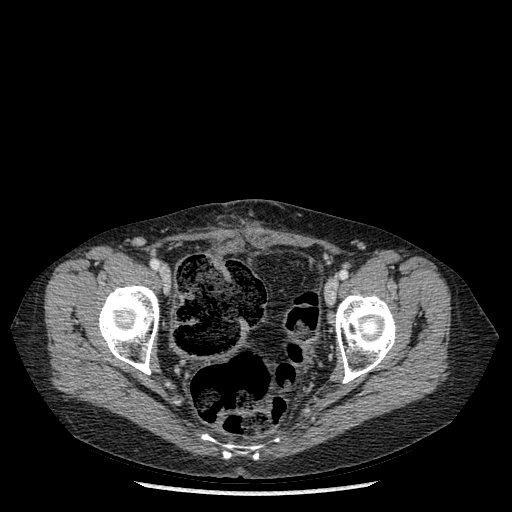

Image size 512x512. CT image.
Bone: bounding box 335:292:395:383, 201:434:215:442, 98:284:159:374, 222:444:261:459.